Field of view 468 mm wide, 2.50 mm slice spacing, Image size 512x512, CT image
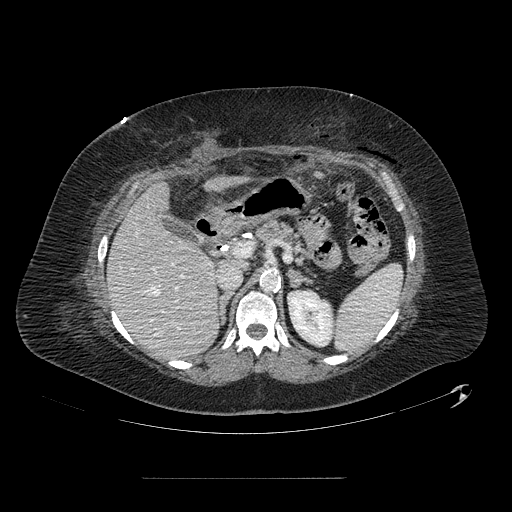
<segmentation>
  <pancreas>region(254, 222, 305, 265)</pancreas>
</segmentation>